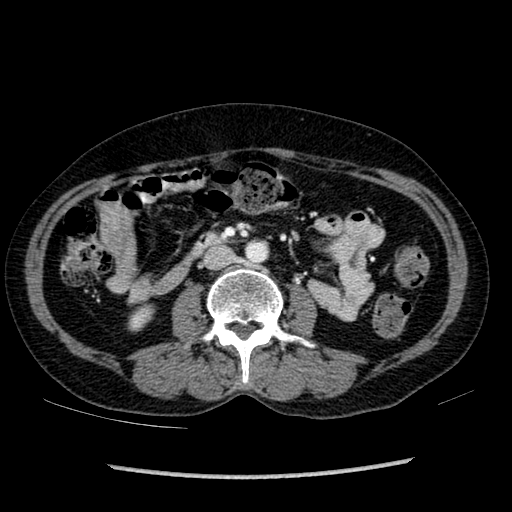
Abdomen, CT
Kidney: bbox(133, 314, 145, 326).